CT slice. 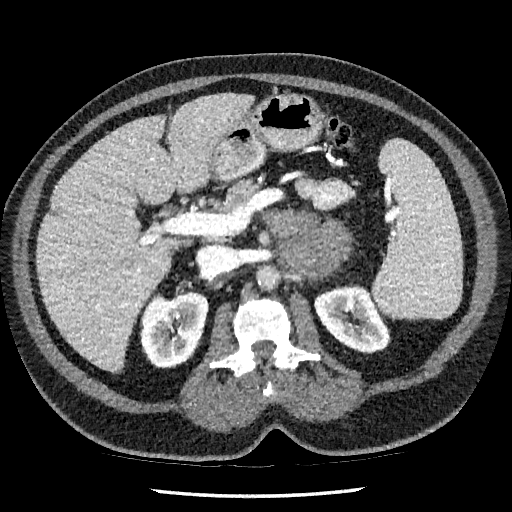 Liver: x1=38 y1=94 x2=252 y2=370.
Kidney: x1=141 y1=293 x2=207 y2=366, x1=315 y1=288 x2=388 y2=351.